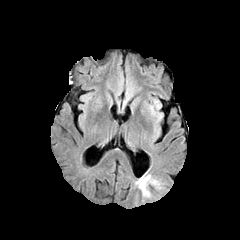
FLAIR MR.
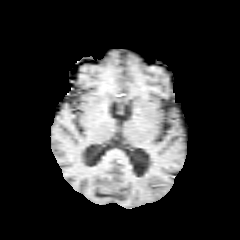
T1-weighted MR image of the same slice.
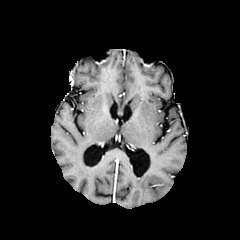
Post-contrast T1-weighted magnetic resonance of the same slice.
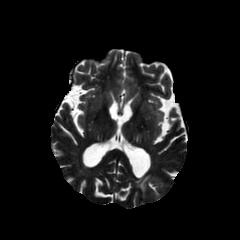
T2-weighted magnetic resonance of the same slice.
240x240.
The edema lies within {"x1": 138, "y1": 171, "x2": 161, "y2": 194}.